Head
FLAIR magnetic resonance.
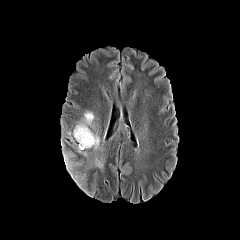
T1-weighted MR.
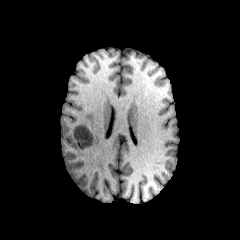
Post-contrast T1-weighted MRI.
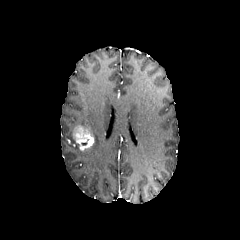
T2-weighted MRI.
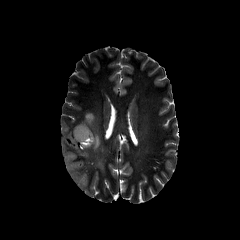
<segmentation>
  <enhancing_tumor>(73,126,94,150)</enhancing_tumor>
  <edema>(67,131,75,144), (73,145,91,156), (73,112,94,131), (91,132,102,156), (94,157,103,168), (62,151,82,187)</edema>
</segmentation>